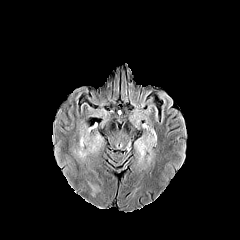
FLAIR MR image.
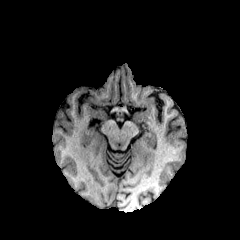
T1-weighted magnetic resonance of the same slice.
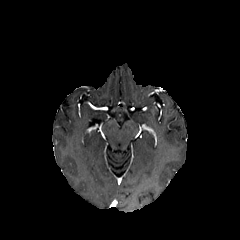
Same slice, post-contrast T1-weighted MR image.
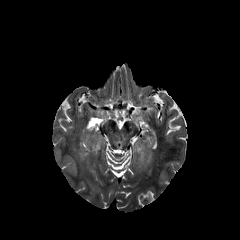
T2-weighted magnetic resonance.
Head. 240x240.
The edema lies within bbox(137, 136, 153, 161).